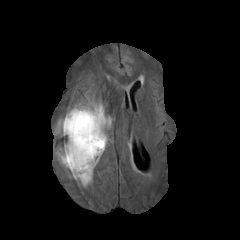
FLAIR MR image.
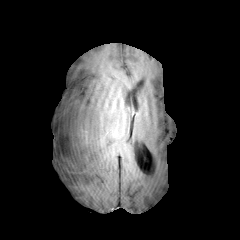
Same slice, T1-weighted MRI.
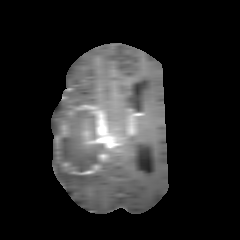
Post-contrast T1-weighted MRI of the same slice.
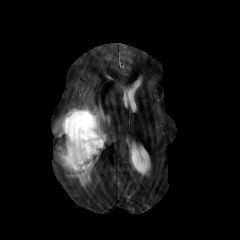
T2-weighted MR image.
Image size 240x240 | Head
Non-enhancing tumor core: (53,110,107,174).
Enhancing tumor: (62,125,67,134), (74,104,113,161), (73,165,100,174).
Edema: (63,169,92,187), (53,91,104,135).